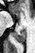 Medial temporal lobe | MR
posterior_hippocampus:
  - left=13, top=31, right=25, bottom=43